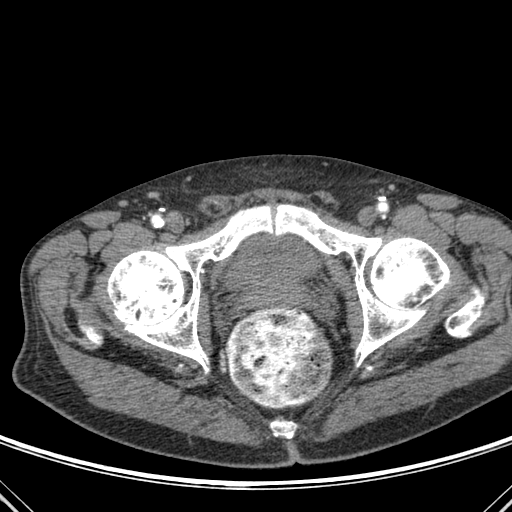 CT slice. - bone: <bbox>81, 325, 100, 344</bbox>, <bbox>107, 204, 484, 371</bbox>, <bbox>270, 420, 296, 438</bbox>